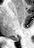
Hippocampus | MRI slice
• posterior hippocampus: left=11, top=38, right=18, bottom=40